CT image
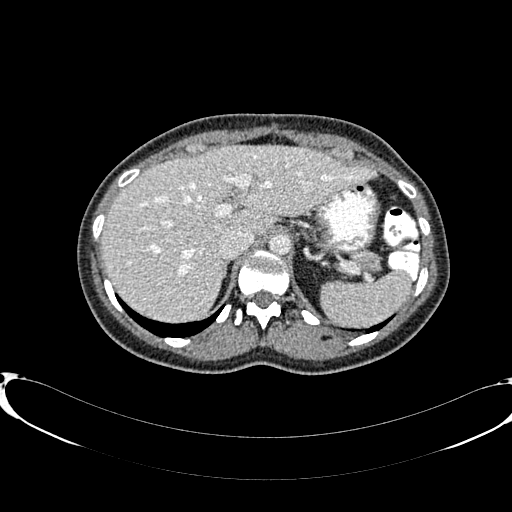
The liver is located at [101,145,375,320].